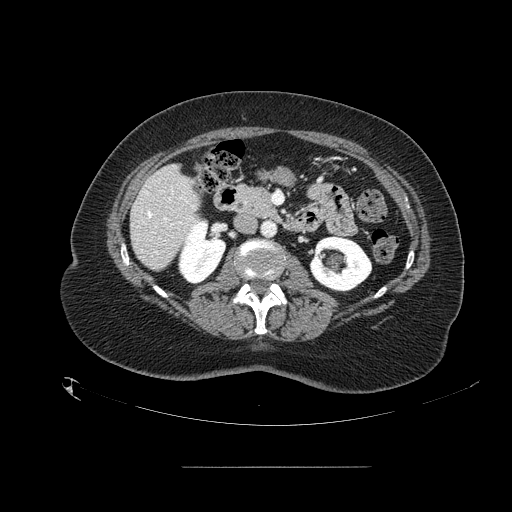
Image size 512x512. CT.
{"pancreas": ["<bbox>234, 183, 274, 219</bbox>"]}